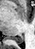

Image size 35x49, Hippocampus, MRI

* posterior hippocampus: (11, 34, 23, 42)